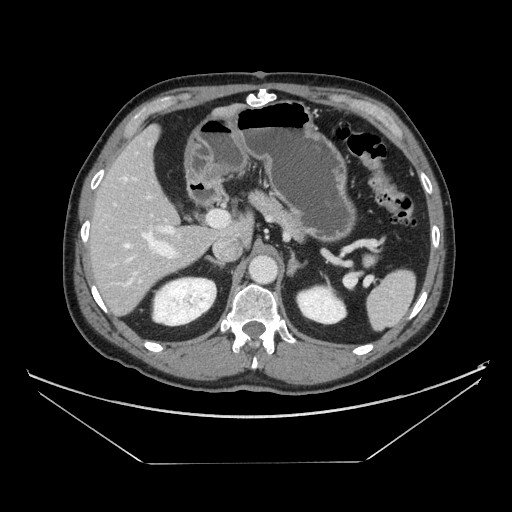 Abdomen; CT image
* pancreas: box=[246, 189, 306, 242]; box=[362, 252, 379, 267]